Brain
FLAIR MRI.
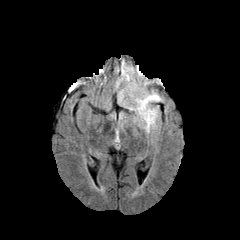
T1-weighted MRI.
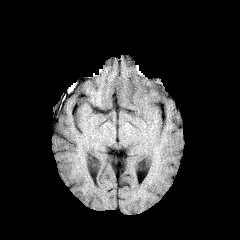
Post-contrast T1-weighted MR image.
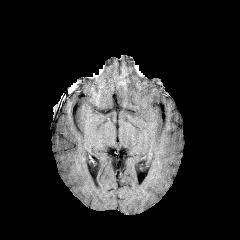
T2-weighted magnetic resonance.
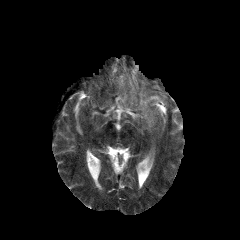
{"edema": ["x1=134 y1=90 x2=162 y2=131", "x1=121 y1=67 x2=139 y2=90"]}